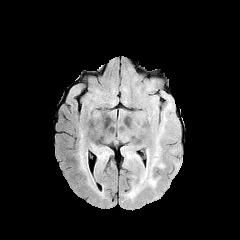
FLAIR MR image.
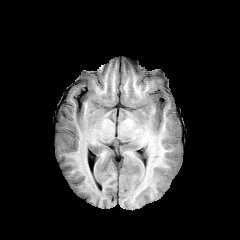
Same slice, T1-weighted MR.
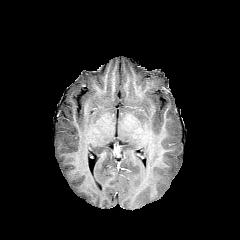
Same slice, post-contrast T1-weighted MRI.
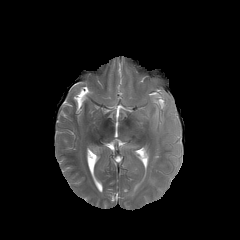
Same slice, T2-weighted magnetic resonance.
Head.
Edema — <box>91,144,105,167</box>, <box>80,150,86,169</box>.